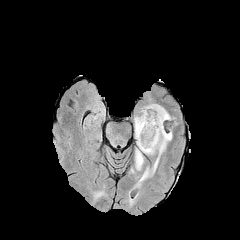
FLAIR MRI.
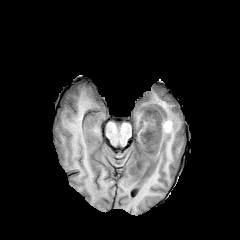
Same slice, T1-weighted magnetic resonance.
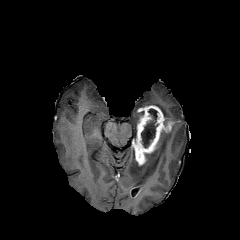
Same slice, post-contrast T1-weighted MRI.
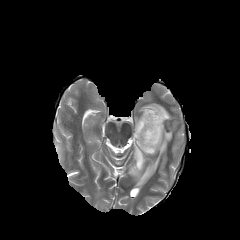
T2-weighted magnetic resonance.
240x240
Enhancing tumor — x1=132, y1=106, x2=166, y2=165.
Non-enhancing tumor core — x1=141, y1=108, x2=159, y2=148.
Edema — x1=129, y1=149, x2=142, y2=173; x1=148, y1=104, x2=170, y2=120; x1=134, y1=129, x2=172, y2=188; x1=134, y1=117, x2=139, y2=136.